Head | 240x240 | Field of view 240 mm wide, 1.00 mm slice spacing | Slice 103/155
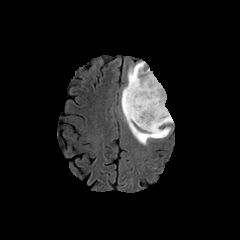
FLAIR MR image.
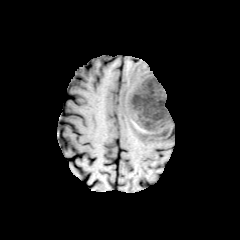
T1-weighted MR.
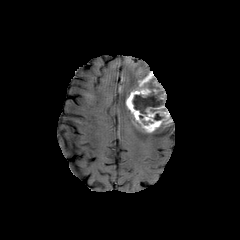
Post-contrast T1-weighted magnetic resonance of the same slice.
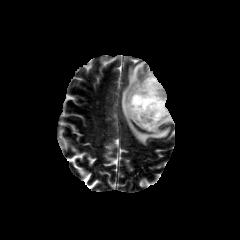
T2-weighted MR image of the same slice.
Annotated regions:
- edema: 120,61,172,145
- non-enhancing tumor core: 132,78,164,114; 154,113,163,120
- enhancing tumor: 126,71,173,133; 153,79,166,102